Slice index 451. Chest. CT image.
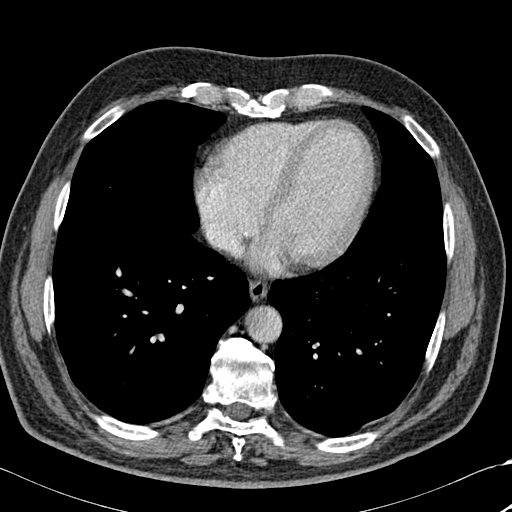

Lung: (left=52, top=100, right=250, bottom=424), (left=267, top=106, right=446, bottom=437).
Bone: (left=228, top=85, right=326, bottom=117), (left=97, top=416, right=156, bottom=439), (left=54, top=185, right=68, bottom=227), (left=85, top=107, right=121, bottom=138), (left=426, top=316, right=444, bottom=364), (left=189, top=338, right=282, bottom=458), (left=443, top=205, right=454, bottom=255), (left=179, top=83, right=207, bottom=91), (left=180, top=93, right=196, bottom=96), (left=318, top=433, right=376, bottom=452), (left=44, top=279, right=53, bottom=327), (left=404, top=116, right=438, bottom=155).